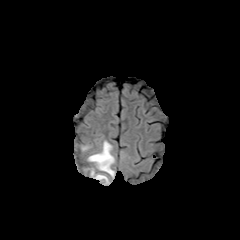
FLAIR MR.
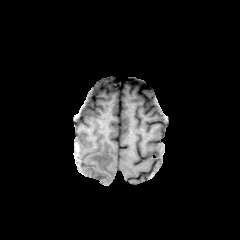
T1-weighted MR.
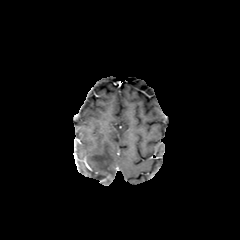
Post-contrast T1-weighted MR image of the same slice.
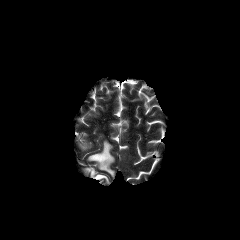
T2-weighted MRI.
Head
edema:
  - box(83, 140, 114, 182)
  - box(79, 142, 91, 150)